Computed tomography. Abdomen. Image size 512x512.

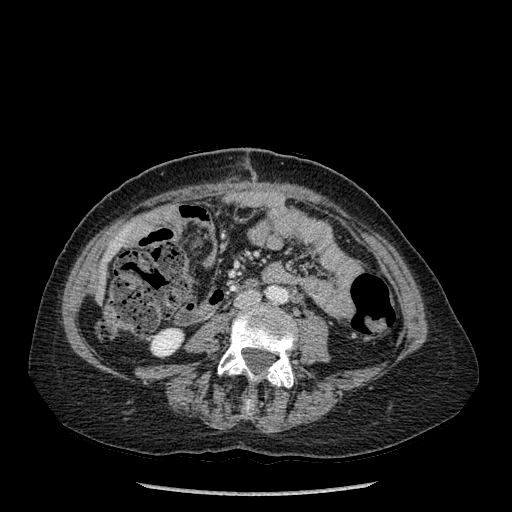

2 liver regions appear at (x1=106, y1=234, x2=124, y2=250), (x1=98, y1=256, x2=111, y2=298). 2 bone regions appear at (x1=244, y1=394, x2=253, y2=414), (x1=218, y1=303, x2=297, y2=387). The kidney appears at (x1=151, y1=329, x2=183, y2=355).